FLAIR magnetic resonance.
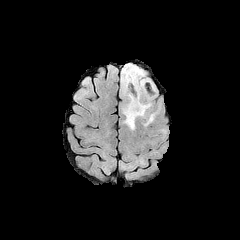
T1-weighted magnetic resonance.
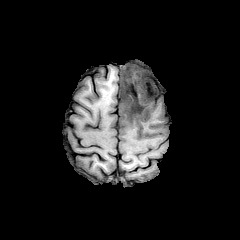
Post-contrast T1-weighted MR.
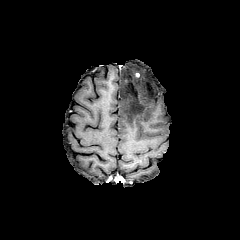
T2-weighted magnetic resonance.
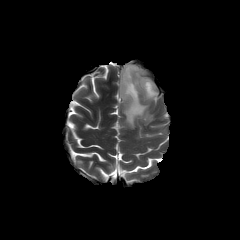
non-enhancing tumor core: (122, 75, 138, 99) | edema: (120, 64, 157, 129)